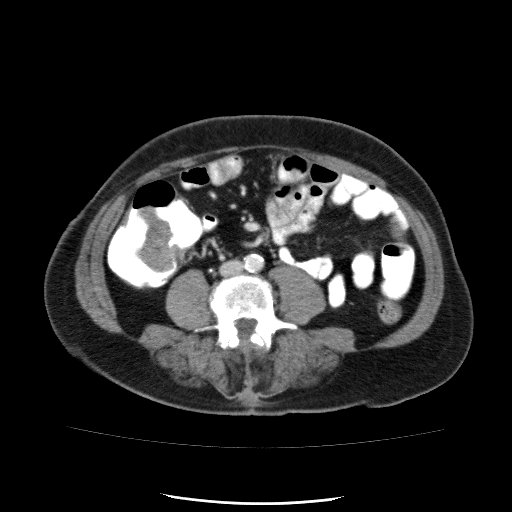
CT slice
Colon tumor — bbox(133, 210, 183, 272).